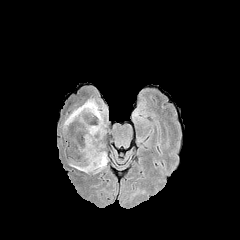
FLAIR MR image.
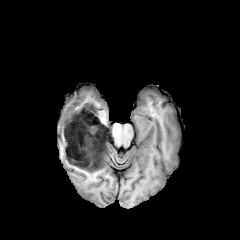
T1-weighted magnetic resonance.
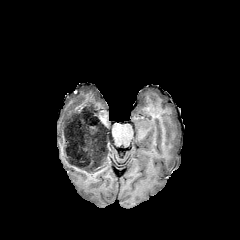
Same slice, post-contrast T1-weighted MR image.
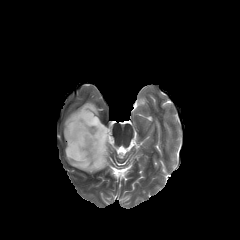
Same slice, T2-weighted MR.
The non-enhancing tumor core is bounded by region(65, 106, 112, 172). 3 edema regions are bounded by region(69, 164, 96, 173); region(64, 99, 105, 128); region(98, 152, 108, 172).